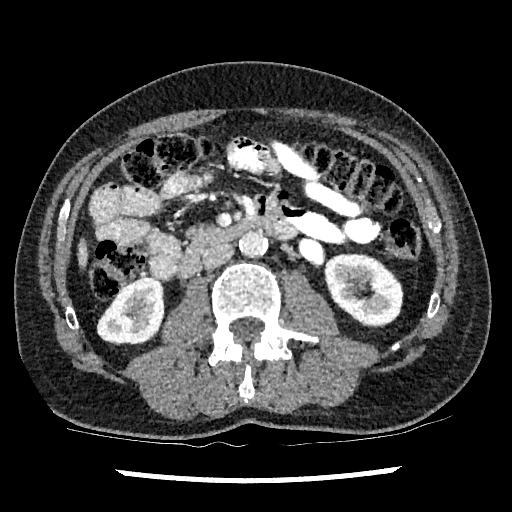 CT image
{"liver": ["[77, 240, 86, 269]"], "kidney": ["[98, 278, 163, 342]", "[325, 255, 401, 324]"]}